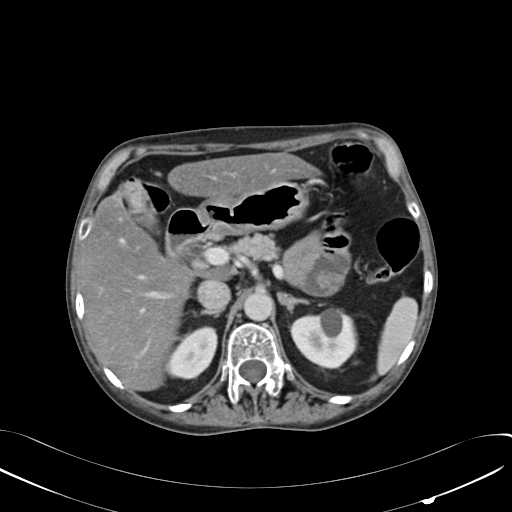

512x512, CT scan slice
Liver: 80, 186, 235, 390; 169, 152, 312, 198.
Focal liver lesion: 122, 181, 146, 211.
Kidney: 292, 316, 353, 366; 171, 329, 215, 377.